FLAIR magnetic resonance.
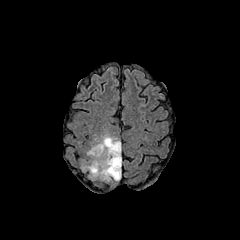
T1-weighted MR image.
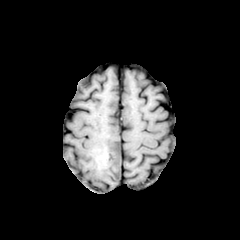
Post-contrast T1-weighted MRI.
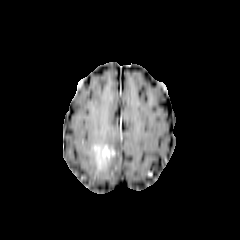
T2-weighted magnetic resonance.
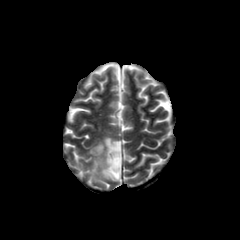
Non-enhancing tumor core = rect(97, 143, 119, 171).
Edema = rect(82, 132, 121, 181).
Enhancing tumor = rect(92, 145, 114, 168).